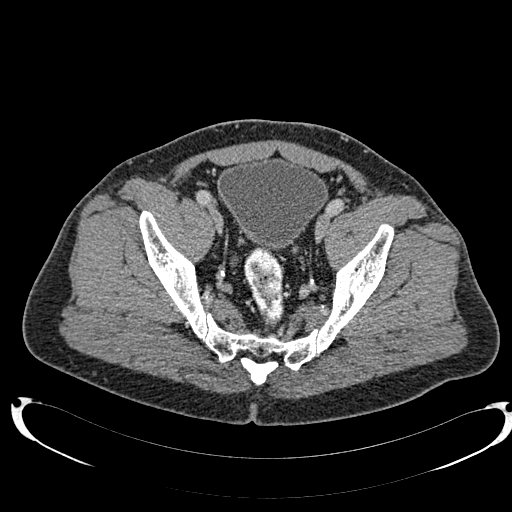 CT slice
urinary_bladder:
  - l=219, t=157, r=328, b=250